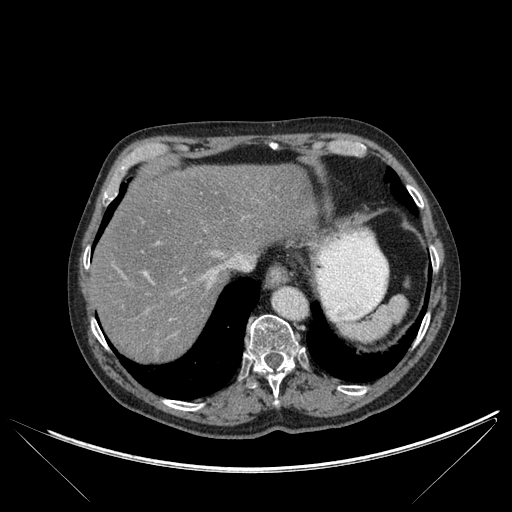 CT; Image size 512x512; Liver
{
  "lung": [
    "<bbox>95, 183, 126, 242</bbox>",
    "<bbox>307, 290, 427, 382</bbox>",
    "<bbox>113, 278, 259, 399</bbox>",
    "<bbox>385, 168, 417, 215</bbox>"
  ],
  "liver": [
    "<bbox>89, 164, 315, 363</bbox>",
    "<bbox>212, 274, 225, 293</bbox>"
  ],
  "bone": [
    "<bbox>338, 386, 366, 395</bbox>",
    "<bbox>163, 400, 202, 410</bbox>",
    "<bbox>91, 319, 107, 347</bbox>",
    "<bbox>244, 315, 304, 404</bbox>",
    "<bbox>431, 247, 438, 269</bbox>",
    "<bbox>407, 185, 423, 207</bbox>",
    "<bbox>416, 314, 429, 343</bbox>",
    "<bbox>83, 249, 89, 268</bbox>"
  ]
}